CT | Slice 122 of 151 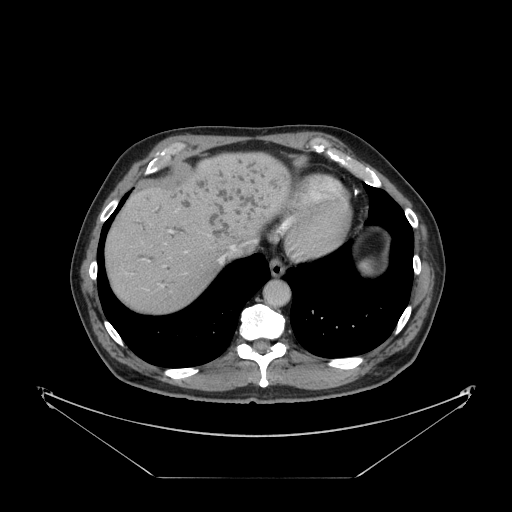

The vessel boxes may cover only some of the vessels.
4 hepatic vessel regions appear at [217,244,238,263], [244,240,256,244], [168,231,171,231], [161,285,163,286].